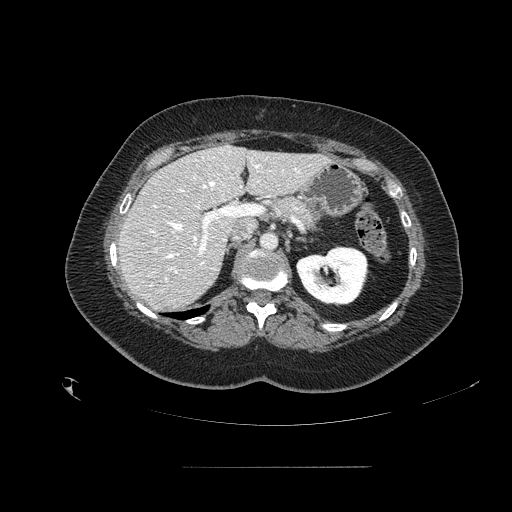
CT
<segmentation>
  <pancreas>[267, 194, 320, 234]</pancreas>
</segmentation>